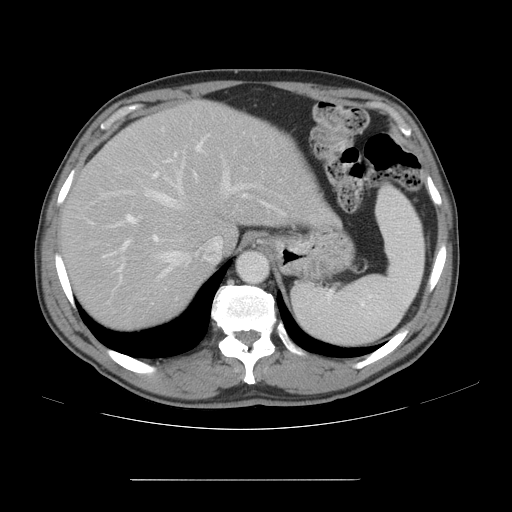

Computed tomography | 512x512

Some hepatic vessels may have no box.
Hepatic vessel: bounding box bbox(145, 191, 179, 206); bbox(221, 173, 247, 193); bbox(160, 251, 190, 276); bbox(108, 214, 137, 226); bbox(243, 194, 246, 196); bbox(193, 172, 197, 181); bbox(175, 152, 176, 156); bbox(195, 253, 196, 255); bbox(153, 235, 157, 240); bbox(195, 135, 208, 152); bbox(120, 239, 130, 251); bbox(153, 172, 158, 177); bbox(164, 158, 172, 162); bbox(170, 161, 184, 193); bbox(164, 177, 165, 179).